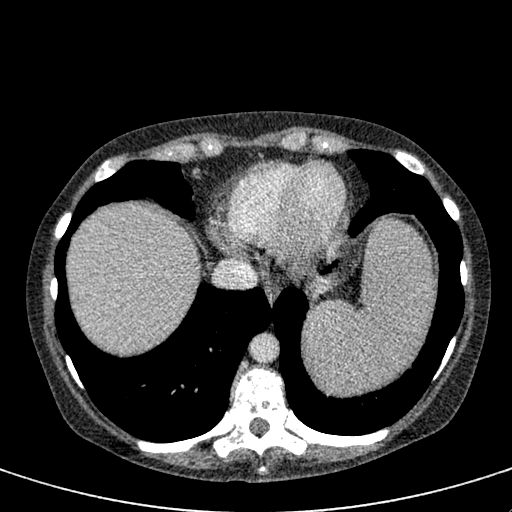 CT slice. Liver. Image size 512x512.

2 liver regions appear at [x1=67, y1=206, x2=197, y2=353], [x1=314, y1=277, x2=330, y2=294].